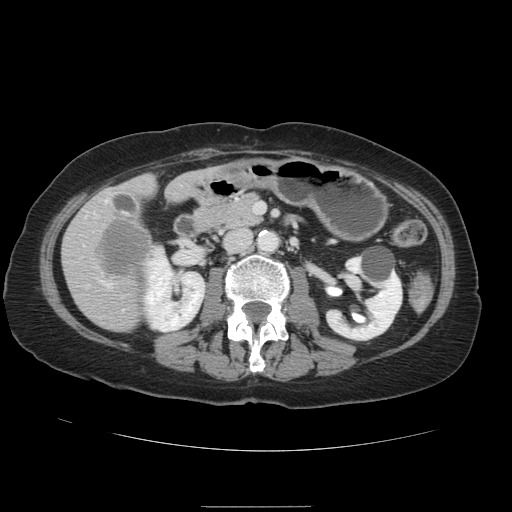
Computed tomography
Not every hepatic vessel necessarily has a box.
liver tumor: x1=101, y1=218, x2=150, y2=287 | hepatic vessel: x1=104, y1=200, x2=106, y2=202; x1=100, y1=281, x2=109, y2=287